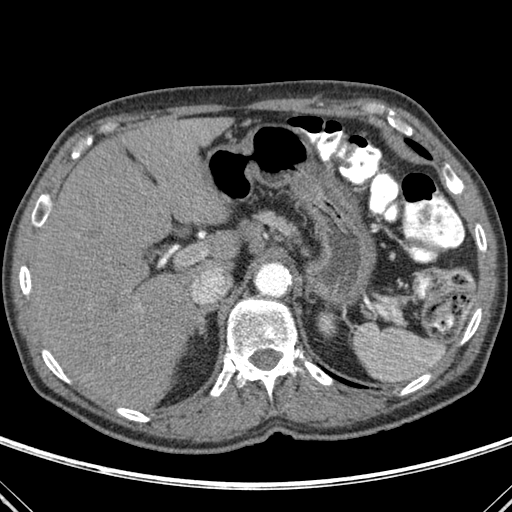 CT scan slice
Lung = rect(324, 369, 363, 387); rect(405, 139, 431, 159).
Liver = rect(213, 230, 239, 264); rect(29, 116, 234, 410).
Bone = rect(32, 195, 49, 226); rect(445, 164, 463, 193); rect(401, 374, 430, 394); rect(210, 297, 332, 396); rect(19, 266, 31, 294); rect(475, 224, 486, 251); rect(461, 308, 481, 343); rect(117, 408, 149, 422); rect(42, 350, 69, 382).